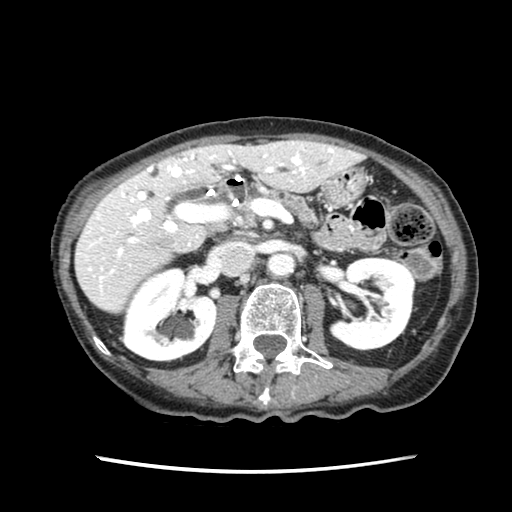
CT slice | Image size 512x512
{"pancreas": ["(x1=244, y1=209, x2=254, y2=225)", "(x1=272, y1=191, x2=316, y2=229)"]}